Head.
FLAIR MR image.
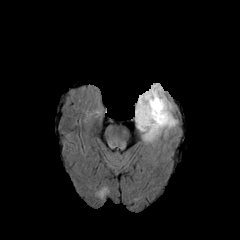
T1-weighted MR image.
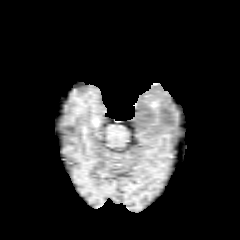
Post-contrast T1-weighted MR.
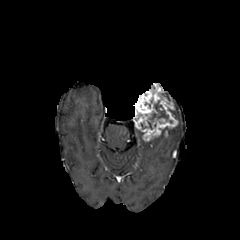
T2-weighted magnetic resonance.
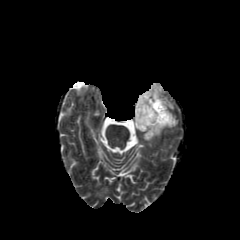
{
  "edema": [
    "region(138, 129, 160, 143)",
    "region(162, 126, 175, 136)"
  ],
  "non-enhancing_tumor_core": [
    "region(140, 98, 172, 128)"
  ],
  "enhancing_tumor": [
    "region(135, 84, 178, 140)"
  ]
}